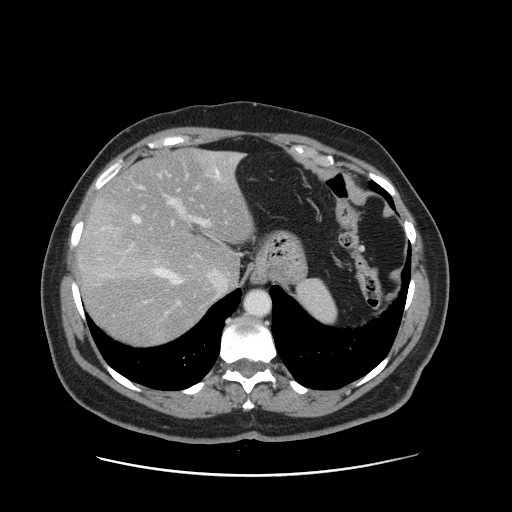
Abdomen, CT
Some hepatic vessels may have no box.
• hepatic vessel: {"x1": 188, "y1": 217, "x2": 209, "y2": 226}, {"x1": 177, "y1": 301, "x2": 180, "y2": 304}, {"x1": 168, "y1": 198, "x2": 183, "y2": 213}, {"x1": 155, "y1": 268, "x2": 181, "y2": 283}, {"x1": 215, "y1": 170, "x2": 219, "y2": 179}, {"x1": 172, "y1": 222, "x2": 174, "y2": 224}, {"x1": 238, "y1": 155, "x2": 240, "y2": 157}